Head. Slice index 68. Image width 240 mm.
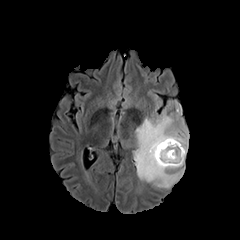
FLAIR magnetic resonance.
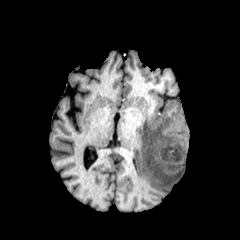
Same slice, T1-weighted MR.
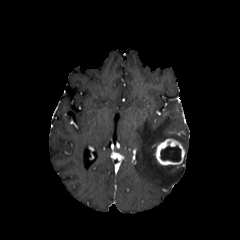
Post-contrast T1-weighted MR image.
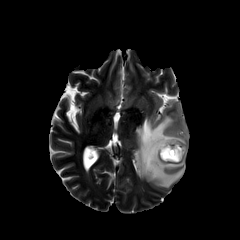
Same slice, T2-weighted MR image.
Enhancing tumor: (x1=155, y1=139, x2=184, y2=164).
Edema: (x1=135, y1=112, x2=188, y2=188).
Non-enhancing tumor core: (x1=160, y1=145, x2=181, y2=162).